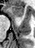
MRI
The anterior hippocampus is located at left=8, top=5, right=23, bottom=16.